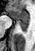
Magnetic resonance
posterior_hippocampus:
  - region(18, 23, 28, 31)
anterior_hippocampus:
  - region(7, 6, 29, 22)